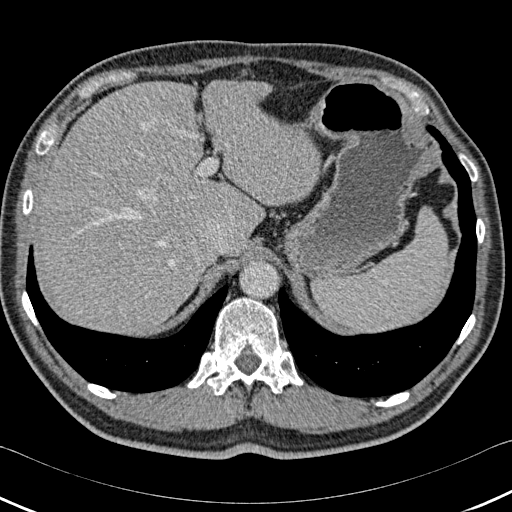 512x512 | CT
<segmentation>
  <lung>(26,245,229,393), (277,125,477,398)</lung>
  <bone>(36,130,53,154), (187,298,302,395), (22,291,37,325), (476,219,484,242), (23,189,32,214), (87,384,115,398), (457,314,475,344), (376,392,409,406), (459,154,477,181)</bone>
  <liver>(41,81,265,334), (203,80,320,204)</liver>
</segmentation>